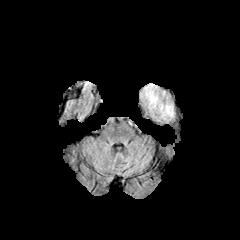
FLAIR magnetic resonance.
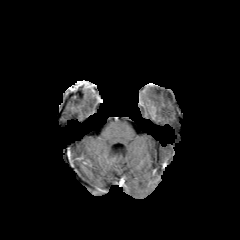
Same slice, T1-weighted MR image.
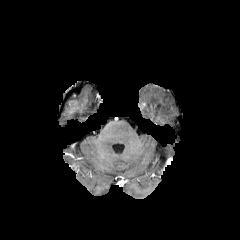
Post-contrast T1-weighted MR image of the same slice.
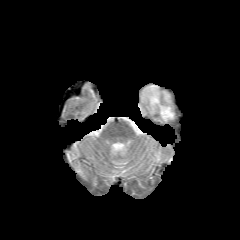
T2-weighted magnetic resonance of the same slice.
<segmentation>
  <edema>bbox=[139, 83, 174, 119]</edema>
</segmentation>